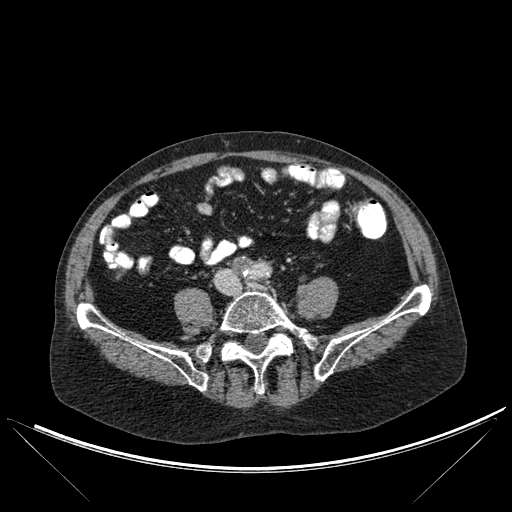 CT image.
Bone at box=[77, 303, 207, 390]; box=[314, 285, 431, 380]; box=[222, 292, 313, 393]; box=[197, 345, 211, 361].